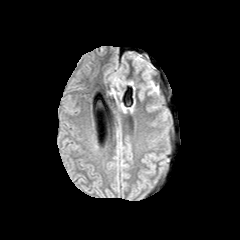
FLAIR MRI.
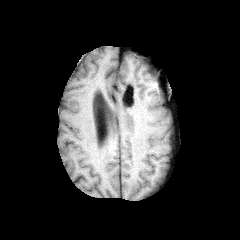
T1-weighted magnetic resonance.
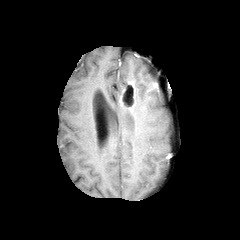
Same slice, post-contrast T1-weighted MR.
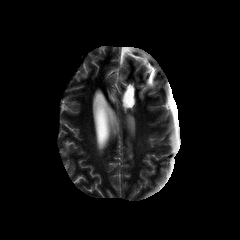
Same slice, T2-weighted MR image.
Brain
Annotated regions:
- edema: <bbox>139, 68, 156, 97</bbox>, <bbox>112, 72, 119, 86</bbox>